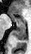 31x54 px. Medial temporal lobe. MR image.
Segmented structures:
* anterior hippocampus: bbox=[17, 17, 25, 23]; bbox=[10, 16, 16, 21]
* posterior hippocampus: bbox=[12, 23, 26, 40]